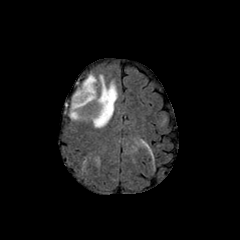
FLAIR MR.
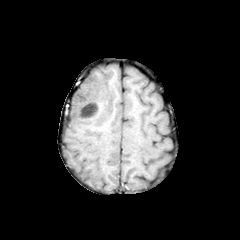
T1-weighted MR image.
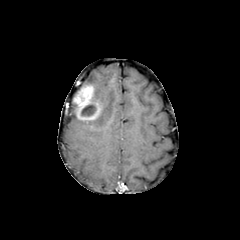
Post-contrast T1-weighted MRI of the same slice.
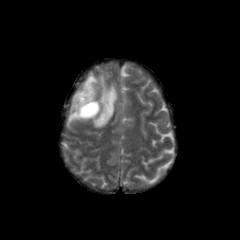
T2-weighted MRI.
Head
Edema: rect(70, 103, 79, 121); rect(79, 74, 117, 128).
Non-enhancing tumor core: rect(80, 102, 97, 116).
Enhancing tumor: rect(73, 84, 100, 119).